512x512, Liver, CT scan slice

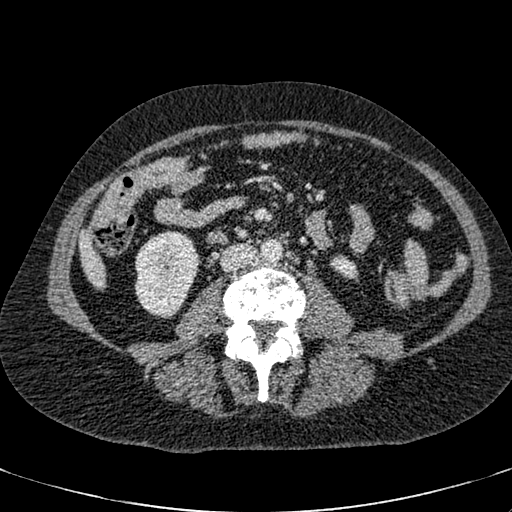

2 kidney regions are located at region(331, 257, 348, 272); region(136, 232, 198, 316). The liver appears at region(77, 229, 106, 288).